Image size 240x240.
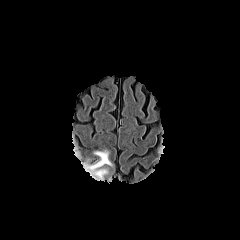
FLAIR MRI.
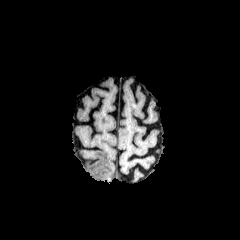
T1-weighted MR image.
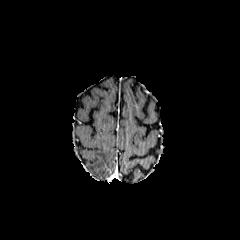
Post-contrast T1-weighted magnetic resonance of the same slice.
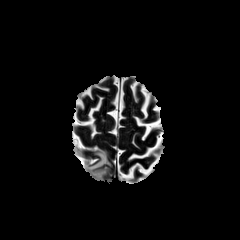
T2-weighted MRI of the same slice.
Edema = x1=88, y1=153, x2=112, y2=180.